CT. Slice 643 of 685.
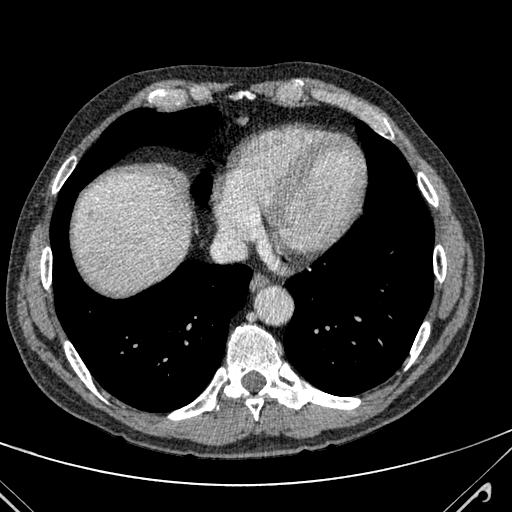

hepatic lesion: rect(180, 209, 191, 225) | liver: rect(73, 172, 191, 290)